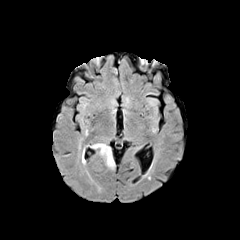
FLAIR magnetic resonance.
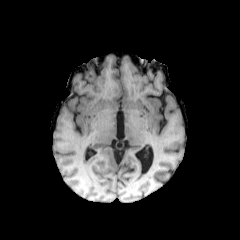
T1-weighted MR image of the same slice.
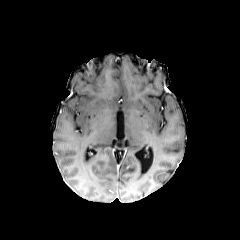
Post-contrast T1-weighted MRI of the same slice.
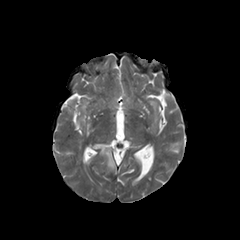
T2-weighted MR.
Head
Edema = (90,143,115,169).